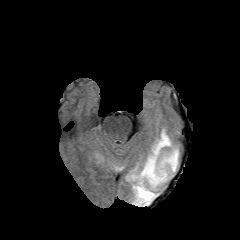
FLAIR MR image.
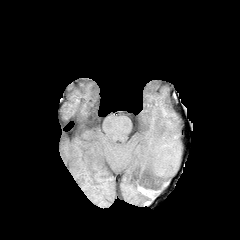
T1-weighted MR image of the same slice.
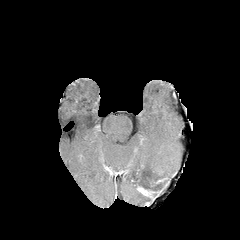
Post-contrast T1-weighted magnetic resonance.
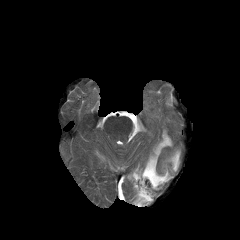
T2-weighted MR.
240x240 px
Edema: bounding box bbox=[127, 129, 179, 206].